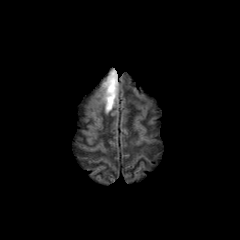
FLAIR MR.
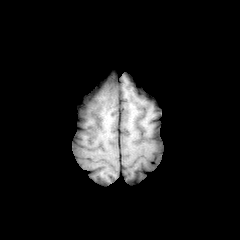
Same slice, T1-weighted MRI.
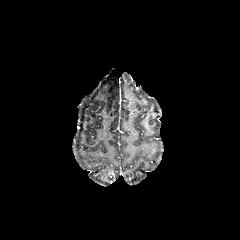
Post-contrast T1-weighted MR image of the same slice.
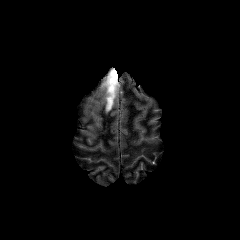
T2-weighted MRI.
240x240 px | Head
Segmented structures:
- edema: (101, 68, 119, 113)